Slice 386/685. Lower abdomen. CT scan slice.

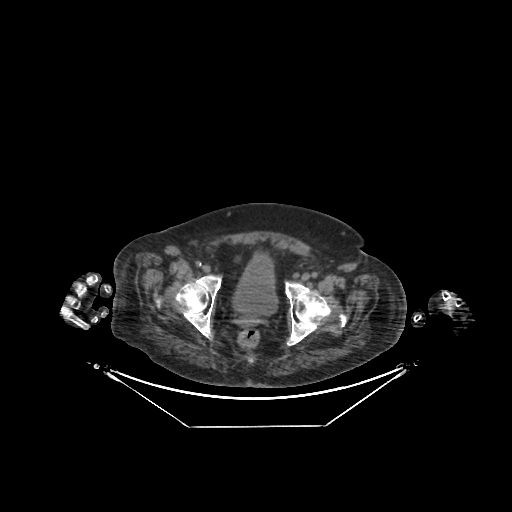 * urinary bladder: x1=232 y1=252 x2=278 y2=317